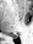
Image size 33x44. Magnetic resonance. Hippocampus.

The posterior hippocampus lies within 10, 35, 18, 38.